Brain.
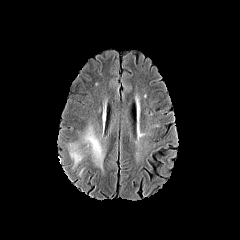
FLAIR magnetic resonance.
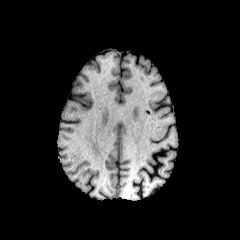
Same slice, T1-weighted MR.
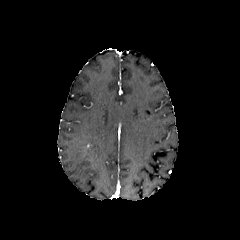
Post-contrast T1-weighted magnetic resonance.
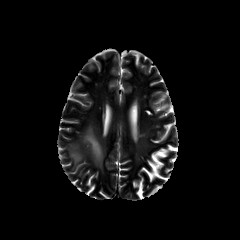
T2-weighted MR image.
edema:
  - 82,126,103,169
  - 68,144,84,168